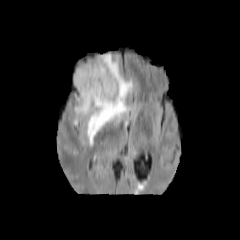
FLAIR MRI.
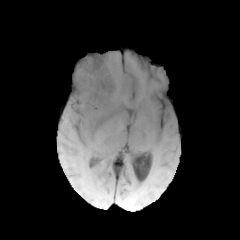
T1-weighted MRI.
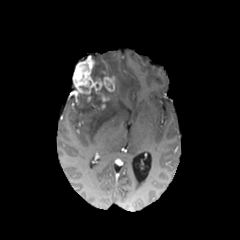
Post-contrast T1-weighted MR of the same slice.
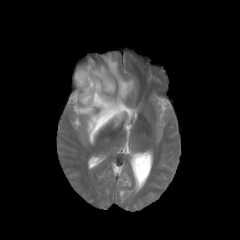
T2-weighted magnetic resonance.
Head, 240x240
<segmentation>
  <non-enhancing_tumor_core>(x1=91, y1=57, x2=113, y2=81), (x1=69, y1=88, x2=102, y2=113), (x1=101, y1=80, x2=118, y2=96)</non-enhancing_tumor_core>
  <edema>(x1=74, y1=54, x2=133, y2=143)</edema>
  <enhancing_tumor>(x1=71, y1=55, x2=115, y2=109)</enhancing_tumor>
</segmentation>